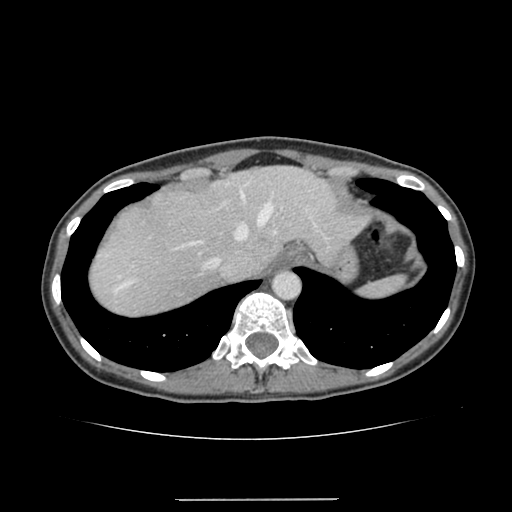 Abdomen | Computed tomography
The liver is located at 89:166:365:318.